CT slice | Liver
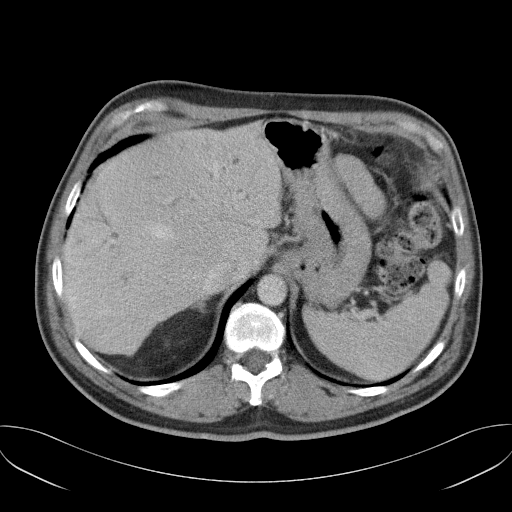 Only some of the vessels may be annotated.
Annotated regions:
- hepatic vessel: [146,224,172,237], [208,164,216,174]